240x240. Slice 53/155.
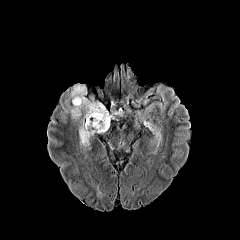
FLAIR MR.
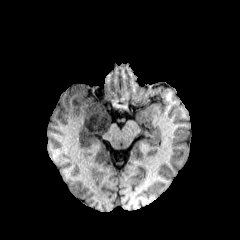
T1-weighted magnetic resonance.
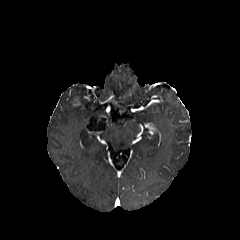
Post-contrast T1-weighted magnetic resonance.
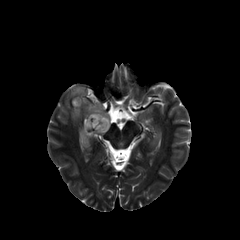
T2-weighted MR image of the same slice.
edema:
  - bbox=[68, 85, 105, 158]
non-enhancing_tumor_core:
  - bbox=[83, 110, 110, 132]